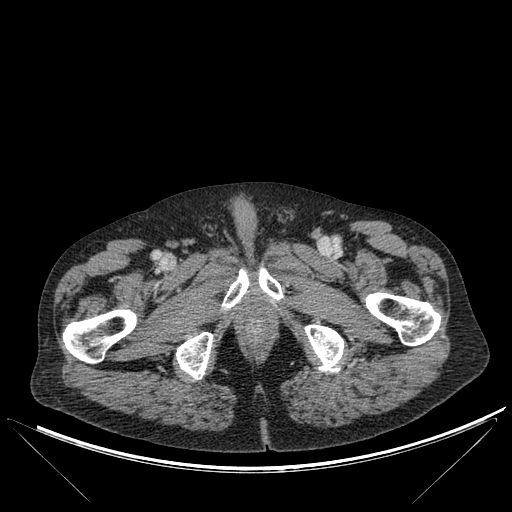

512x512; Computed tomography
<segmentation>
  <bone>region(176, 332, 213, 379); region(365, 292, 440, 345); region(62, 309, 136, 363); region(222, 269, 249, 310); region(258, 268, 283, 300); region(305, 324, 343, 371)</bone>
</segmentation>